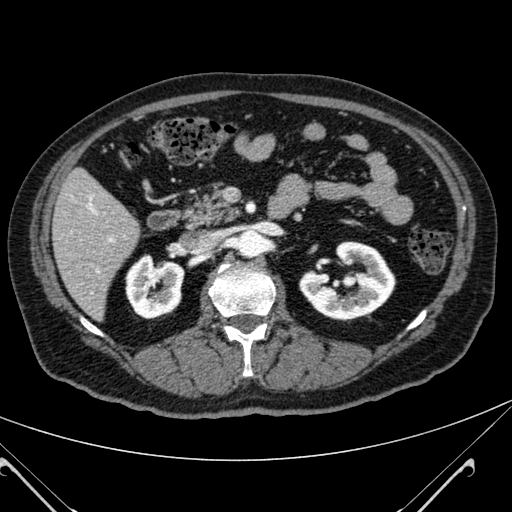

512x512, Computed tomography, Abdomen

liver: <box>51,173,136,317</box> | kidney: <box>126,256,182,317</box>, <box>300,242,393,318</box>